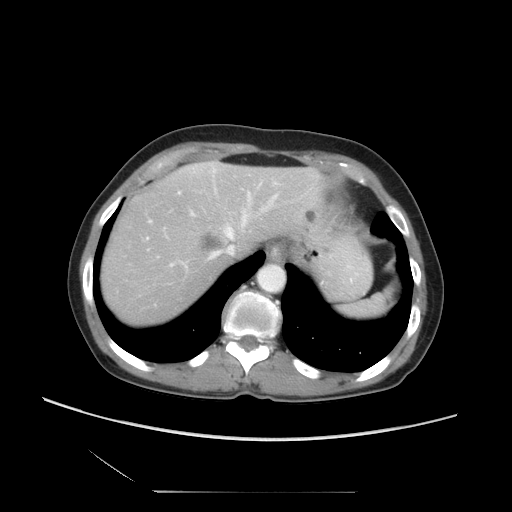 Liver. CT slice.
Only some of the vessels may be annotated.
2 liver tumor regions are located at (left=304, top=212, right=315, bottom=221), (left=200, top=234, right=225, bottom=250). 6 hepatic vessel regions are located at (left=261, top=195, right=275, bottom=210), (left=272, top=180, right=277, bottom=184), (left=223, top=226, right=233, bottom=238), (left=210, top=250, right=220, bottom=257), (left=190, top=211, right=193, bottom=215), (left=241, top=212, right=247, bottom=223).